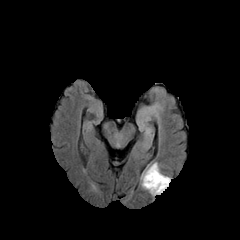
FLAIR MRI.
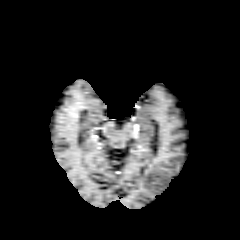
Same slice, T1-weighted MRI.
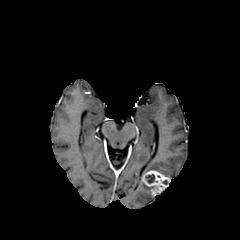
Post-contrast T1-weighted MR.
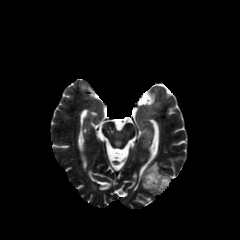
Same slice, T2-weighted MR.
240x240. Head.
enhancing tumor: x1=142, y1=170, x2=170, y2=195 | non-enhancing tumor core: x1=146, y1=174, x2=156, y2=183 | edema: x1=139, y1=161, x2=162, y2=196